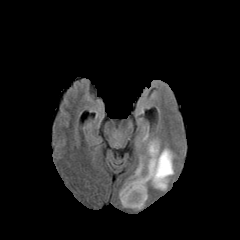
FLAIR MRI.
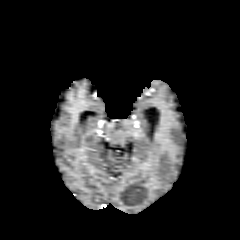
T1-weighted MRI of the same slice.
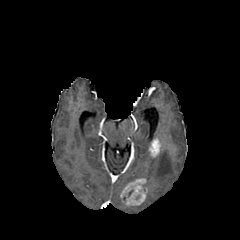
Post-contrast T1-weighted MR image.
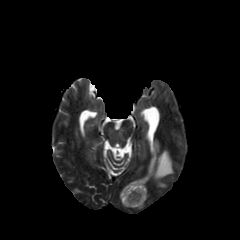
T2-weighted magnetic resonance.
The edema is bounded by [145, 149, 174, 190]. 2 enhancing tumor regions are located at [149, 139, 160, 157], [119, 176, 147, 207].